Slice index 54, CT scan slice
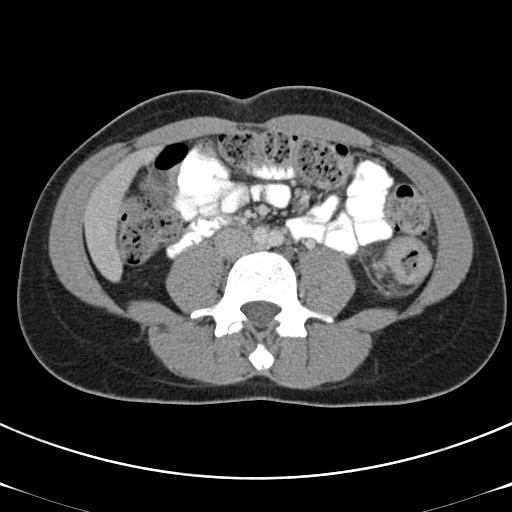
{"colon_tumor": ["(left=387, top=237, right=432, bottom=283)"]}